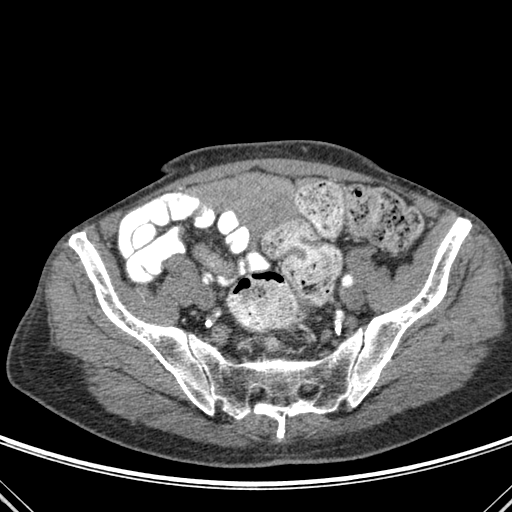
CT image
The bone is at {"x1": 68, "y1": 217, "x2": 471, "y2": 438}.